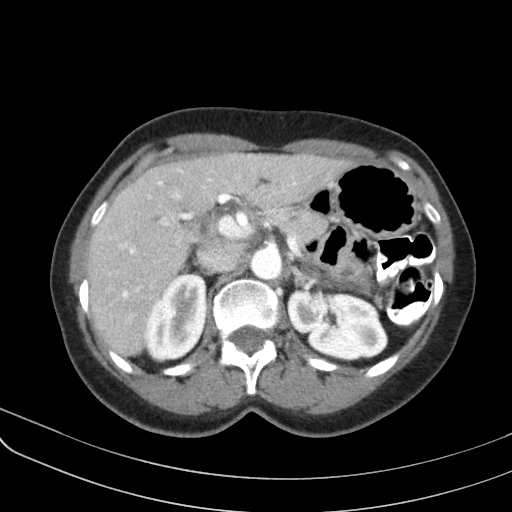
CT image; 512x512 px; Abdomen

Segmented structures:
- pancreas: (268, 208, 372, 294)